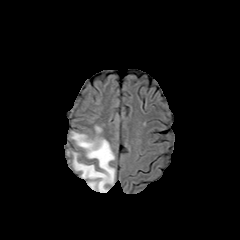
FLAIR MR image.
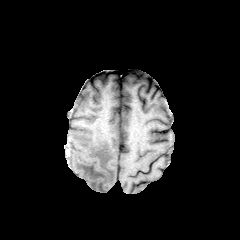
Same slice, T1-weighted magnetic resonance.
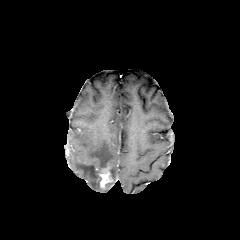
Same slice, post-contrast T1-weighted MRI.
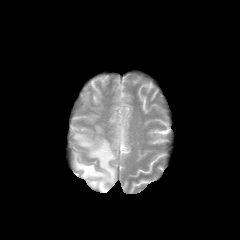
T2-weighted MR.
240x240 px.
Edema = box=[71, 132, 116, 192].
Enhancing tumor = box=[98, 167, 112, 187].
Non-enhancing tumor core = box=[91, 166, 109, 187].